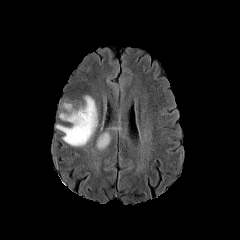
FLAIR magnetic resonance.
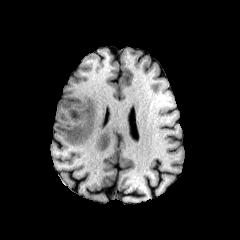
T1-weighted magnetic resonance.
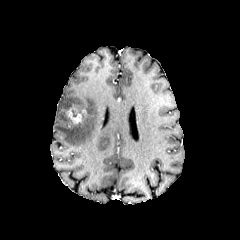
Post-contrast T1-weighted MR image of the same slice.
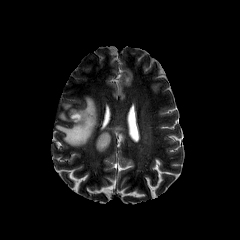
T2-weighted MR.
240x240. Brain.
3 edema regions appear at rect(62, 102, 71, 109); rect(96, 132, 110, 149); rect(56, 95, 98, 146). The enhancing tumor appears at rect(67, 100, 86, 123).